Head; Slice index 503; Image size 512x512; CT slice 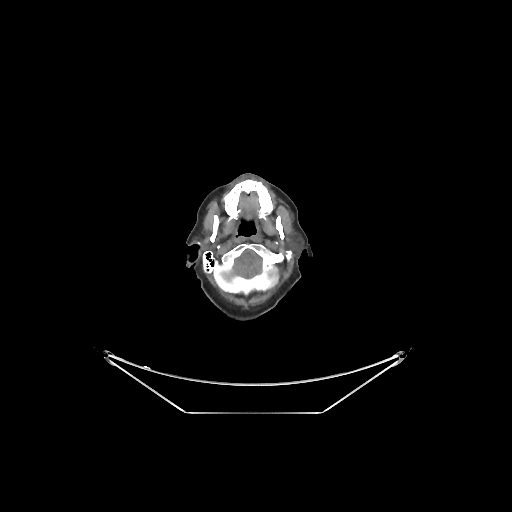 Brain: region(224, 248, 262, 279).